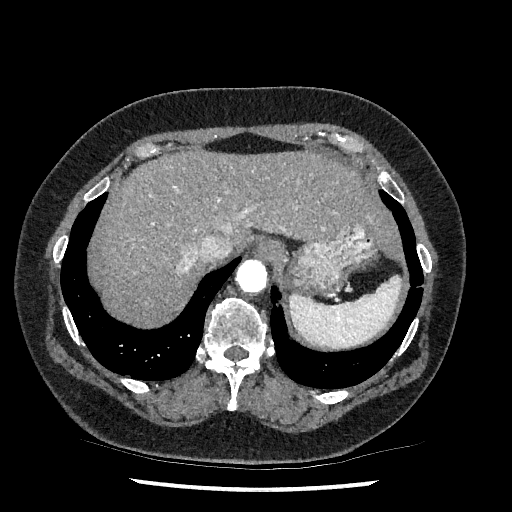 CT scan slice; Liver
The liver appears at 95, 151, 401, 325.